512x512, CT

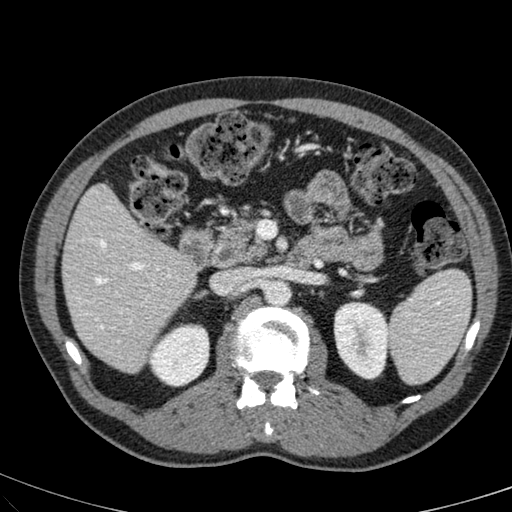 Kidney — rect(151, 327, 207, 384); rect(335, 304, 387, 377).
Liver — rect(62, 184, 194, 371).